FLAIR MR.
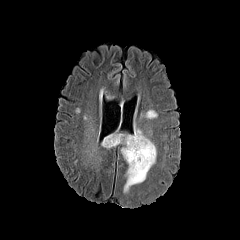
T1-weighted magnetic resonance.
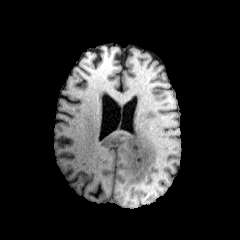
Post-contrast T1-weighted MR image.
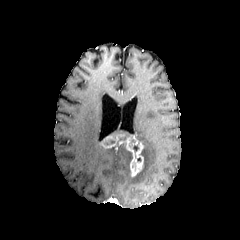
T2-weighted MR image.
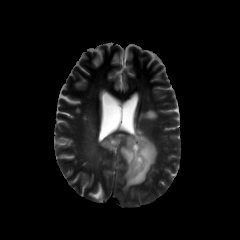
Head.
Edema = 138:109:158:122, 120:119:157:192.
Enhancing tumor = 100:134:143:177.